Brain
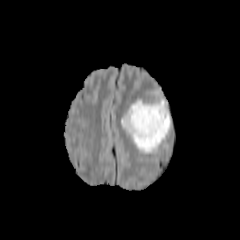
FLAIR MR.
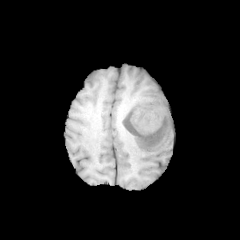
T1-weighted MR.
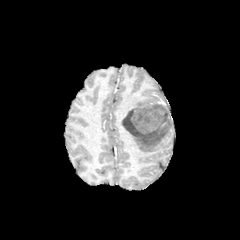
Post-contrast T1-weighted magnetic resonance.
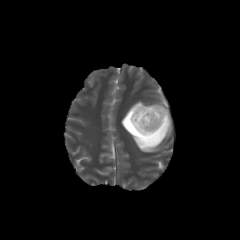
T2-weighted magnetic resonance.
edema:
  - l=121, t=100, r=172, b=152
  - l=121, t=99, r=151, b=123
non-enhancing_tumor_core:
  - l=122, t=103, r=169, b=139